Slice 561 of 908, CT scan slice

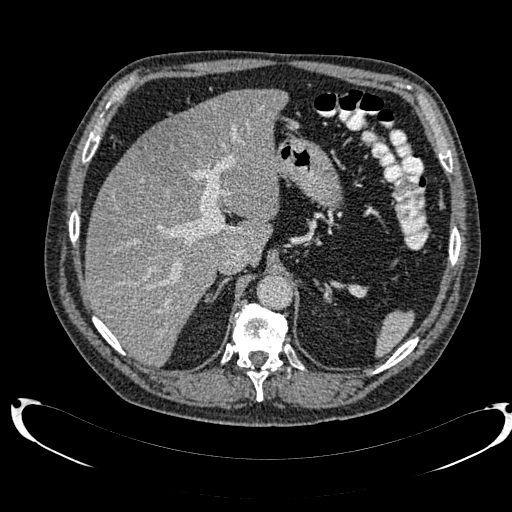
liver: box=[85, 89, 288, 366] | hepatic lesion: box=[133, 114, 222, 192]